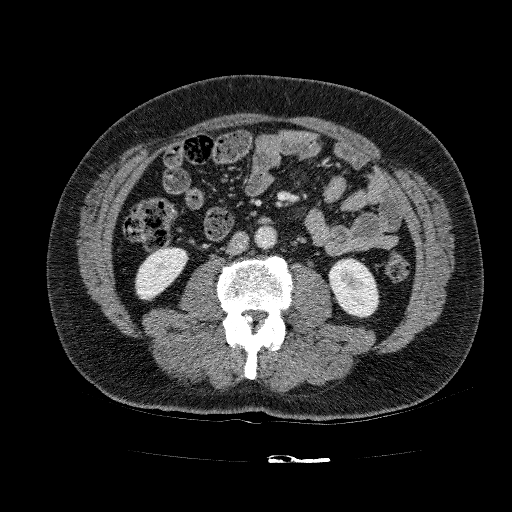 Abdomen | CT slice

2 kidney regions appear at (x1=329, y1=259, x2=378, y2=316), (x1=135, y1=248, x2=187, y2=299).